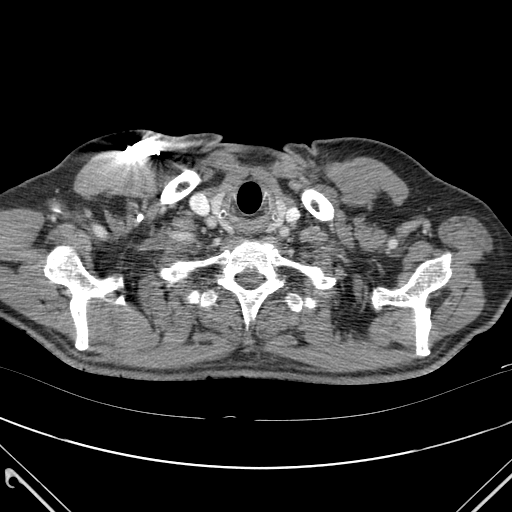 CT image
9 bone regions appear at 287, 296, 302, 311; 115, 296, 124, 304; 161, 240, 335, 325; 188, 291, 216, 306; 161, 170, 199, 203; 302, 189, 333, 220; 305, 298, 314, 307; 44, 246, 122, 349; 372, 254, 451, 355.